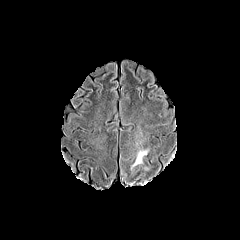
FLAIR MR.
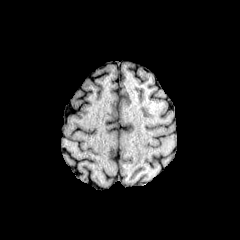
T1-weighted MRI.
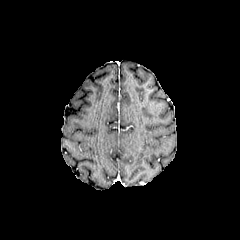
Post-contrast T1-weighted MR image.
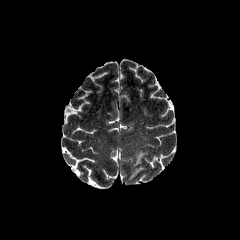
T2-weighted MRI.
Brain
Annotated regions:
- edema: 132:150:147:166